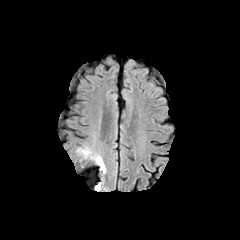
FLAIR MR.
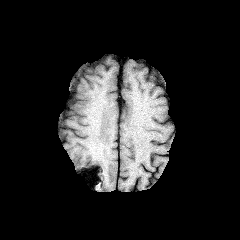
T1-weighted MRI.
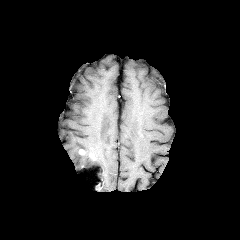
Post-contrast T1-weighted MR image.
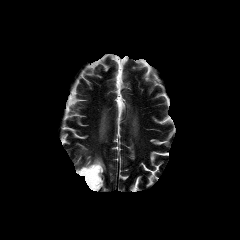
T2-weighted MR image of the same slice.
Edema = 76:145:106:181.
Non-enhancing tumor core = 89:152:100:160.